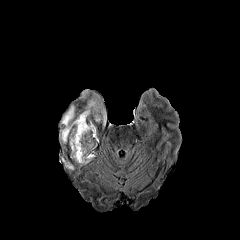
FLAIR MRI.
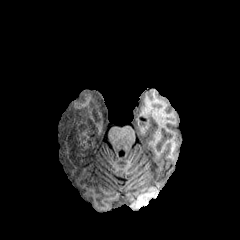
T1-weighted magnetic resonance.
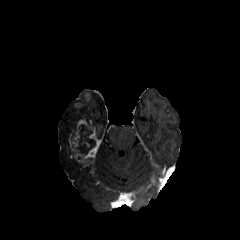
Post-contrast T1-weighted MR.
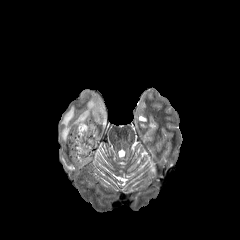
Same slice, T2-weighted MR.
Head.
Non-enhancing tumor core: bounding box (76,124,95,154), (71,113,96,134).
Enhancing tumor: bounding box (68,118,99,165), (80,131,90,147).
Edema: bounding box (59,93,106,147), (60,156,73,170).